Brain | Slice 71 of 155
FLAIR MR.
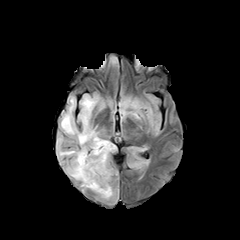
T1-weighted MR image.
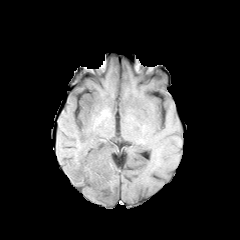
Post-contrast T1-weighted magnetic resonance.
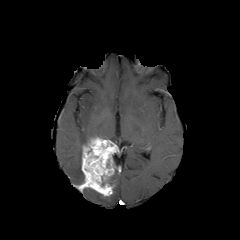
T2-weighted MR image.
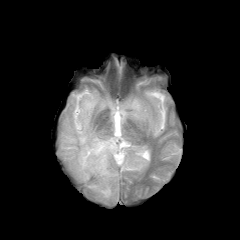
Non-enhancing tumor core = region(108, 154, 117, 185).
Enhancing tumor = region(81, 136, 117, 197).
Edema = region(57, 92, 113, 183); region(131, 147, 141, 159); region(120, 97, 146, 120).